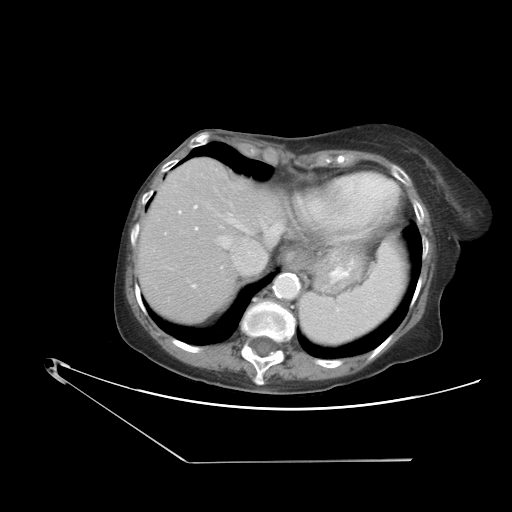
CT slice | 512x512
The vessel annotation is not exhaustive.
Liver tumor: box(236, 179, 249, 190).
Hepatic vessel: box(194, 205, 196, 207); box(262, 224, 278, 241); box(217, 236, 264, 270); box(192, 285, 195, 287); box(195, 227, 197, 229); box(179, 211, 180, 212); box(228, 213, 251, 233).